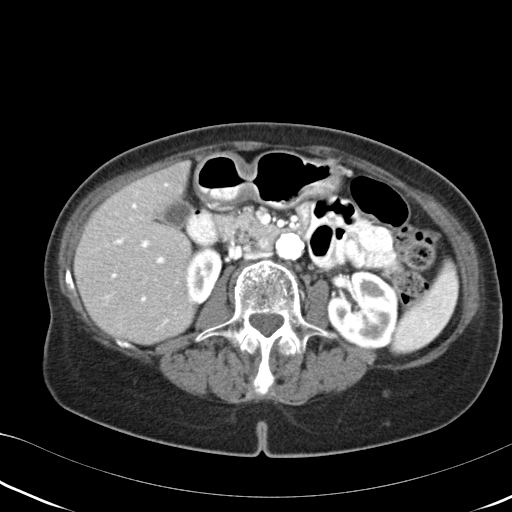

CT slice | Image size 512x512
Pancreas = x1=227, y1=203, x2=284, y2=252.